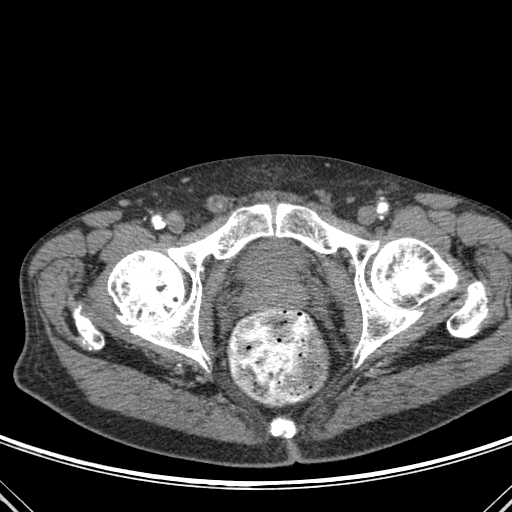

CT slice; 512x512 px
Bone at (107, 203, 487, 370), (73, 305, 103, 349), (271, 418, 295, 437).